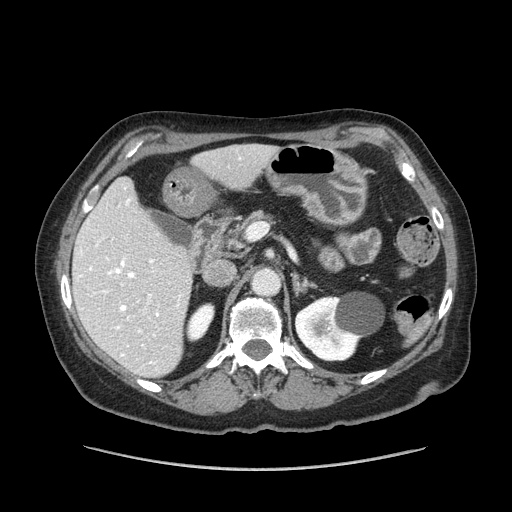

Image size 512x512, Computed tomography
Pancreas: [222, 213, 275, 252].